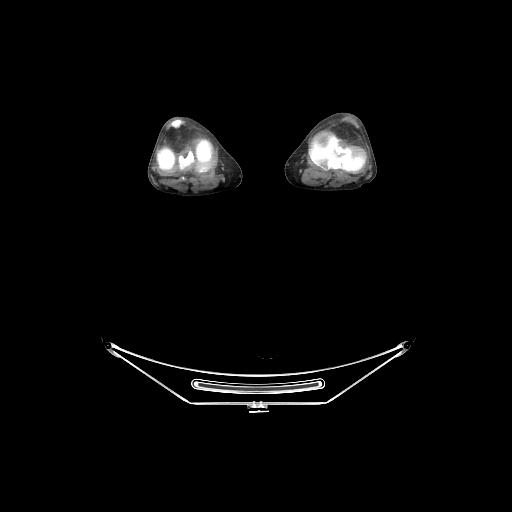

CT image
Segmented structures:
• bone: [171,120,182,127], [157,137,215,174], [309,131,366,172]